FLAIR MR.
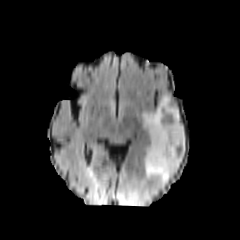
T1-weighted magnetic resonance.
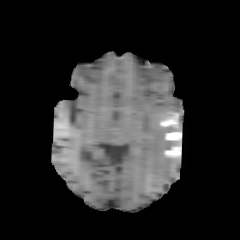
Post-contrast T1-weighted MRI.
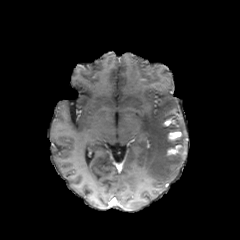
T2-weighted MR.
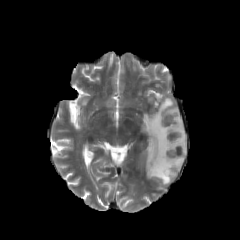
Head.
The edema is at 142, 94, 186, 184. 2 enhancing tumor regions are located at 167, 145, 182, 154; 168, 131, 182, 140. The non-enhancing tumor core is located at 167, 112, 178, 123.